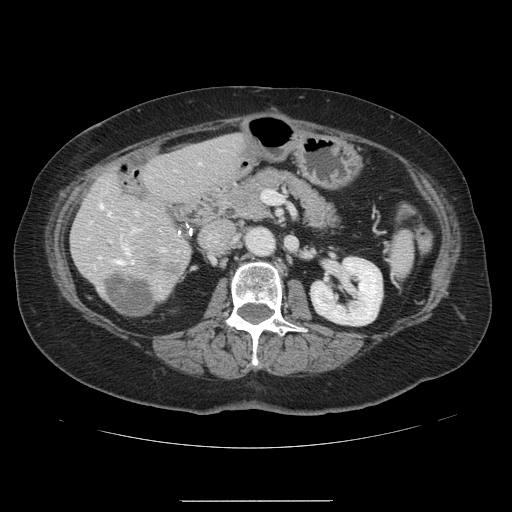

CT scan slice

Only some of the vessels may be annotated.
liver_tumor:
  - left=146, top=258, right=185, bottom=280
  - left=109, top=276, right=157, bottom=314
hepatic_vessel:
  - left=159, top=248, right=164, bottom=251
  - left=99, top=203, right=103, bottom=207
  - left=99, top=256, right=101, bottom=258
  - left=107, top=211, right=110, bottom=214
  - left=199, top=162, right=200, bottom=164
  - left=108, top=239, right=110, bottom=240
  - left=131, top=227, right=139, bottom=232
  - left=129, top=259, right=133, bottom=262
  - left=120, top=235, right=122, bottom=239
  - left=122, top=243, right=128, bottom=253
  - left=134, top=211, right=137, bottom=213
  - left=115, top=259, right=124, bottom=263